Field of view 240x240 mm, Slice index 33
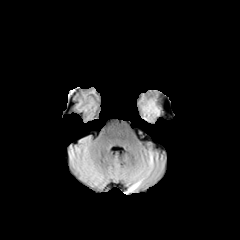
FLAIR MRI.
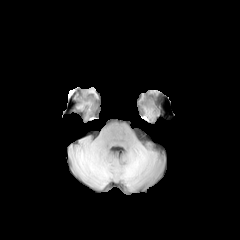
T1-weighted magnetic resonance of the same slice.
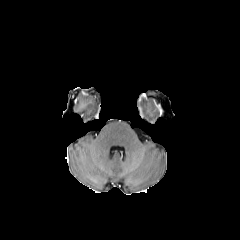
Post-contrast T1-weighted MR.
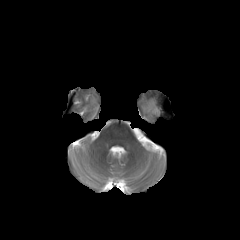
T2-weighted MRI.
edema:
  - <box>141,96,162,121</box>